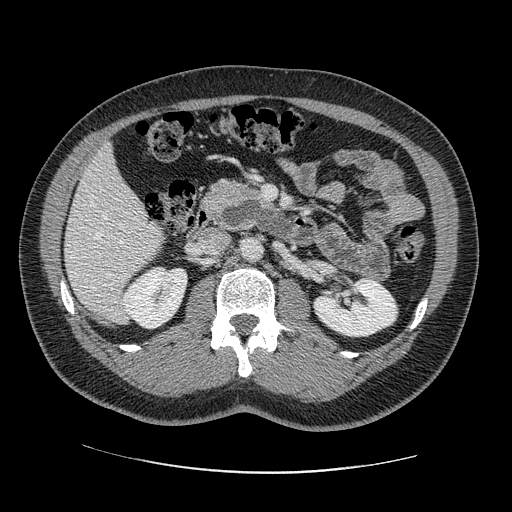 Image size 512x512 | CT scan slice

Findings:
• pancreas: (x1=200, y1=178, x2=269, y2=231)